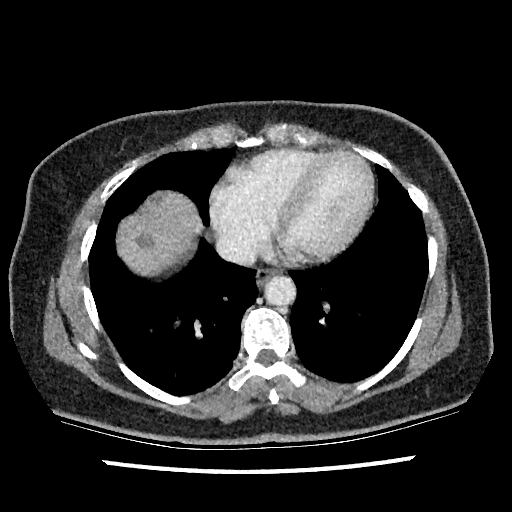
CT

The liver is at (119, 194, 198, 271). 2 focal liver lesion regions are located at (138, 234, 154, 249), (153, 193, 164, 202).